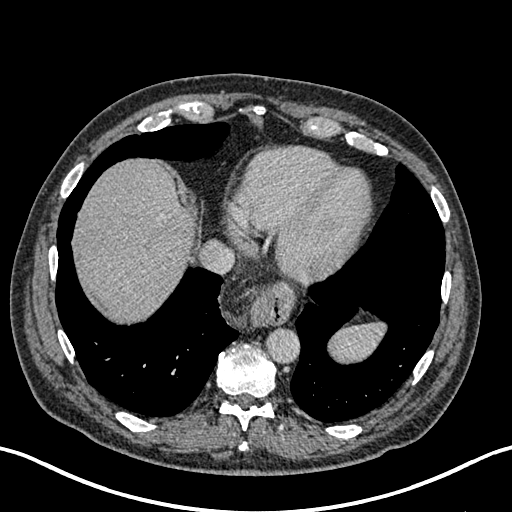

CT
hepatic_lesion:
  - 143,239,154,250
liver:
  - 74,158,194,319